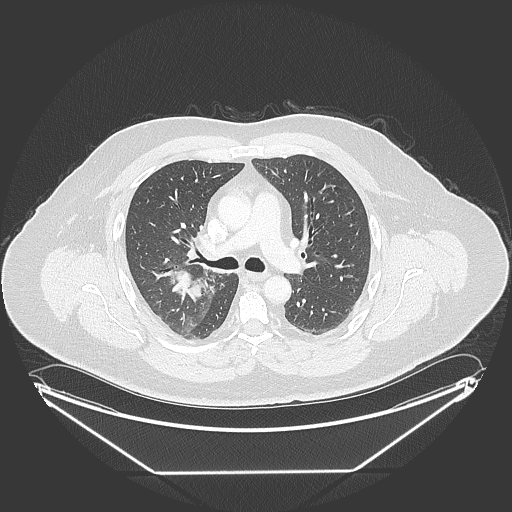
Computed tomography
The lung tumor is bounded by {"x1": 166, "y1": 266, "x2": 229, "y2": 301}.